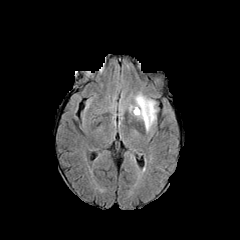
FLAIR MRI.
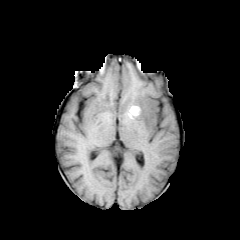
T1-weighted MR image of the same slice.
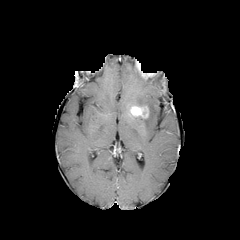
Post-contrast T1-weighted MR image of the same slice.
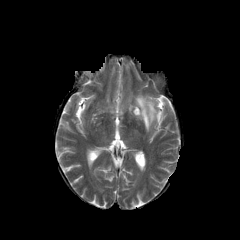
T2-weighted MR image.
Brain.
<segmentation>
  <enhancing_tumor>bbox(130, 105, 149, 119)</enhancing_tumor>
  <edema>bbox(135, 93, 156, 130)</edema>
</segmentation>